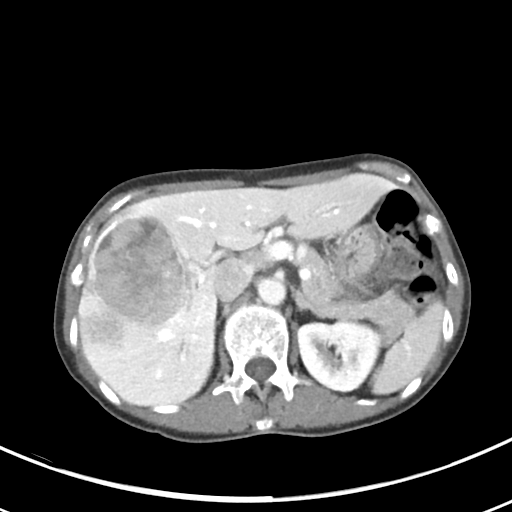 512x512. CT image.
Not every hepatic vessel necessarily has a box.
3 hepatic vessel regions appear at 201, 275, 203, 276; 159, 331, 171, 338; 246, 222, 249, 224. The liver tumor appears at 80, 212, 198, 352.